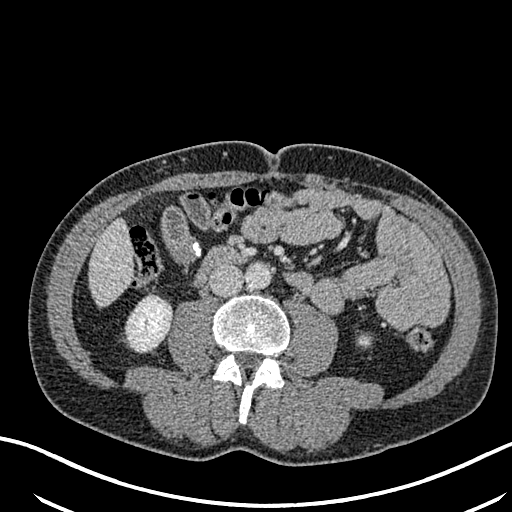 CT. 512x512.
The liver is bounded by [90,219,133,306]. The kidney is bounded by [127,297,171,350].